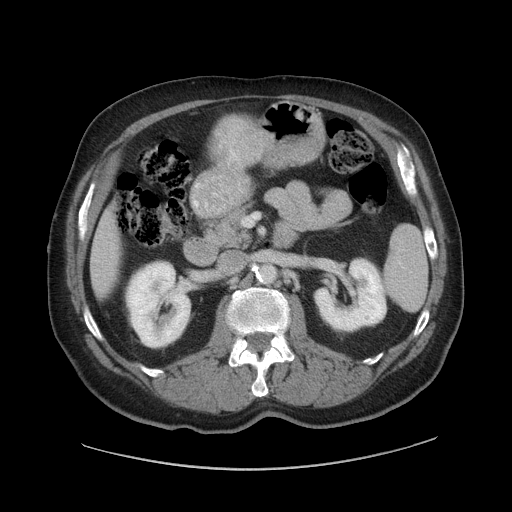

CT scan slice
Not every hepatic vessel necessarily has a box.
Findings:
• liver tumor: [213,118,263,171]